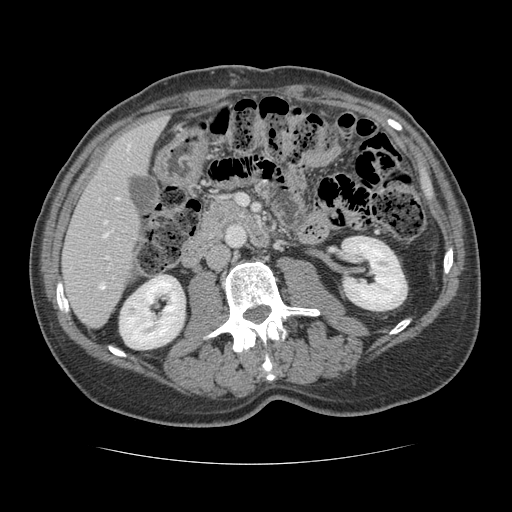
CT scan slice

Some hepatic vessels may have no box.
<segmentation>
  <hepatic_vessel>x1=99 y1=284 x2=104 y2=288, x1=116 y1=197 x2=119 y2=199, x1=127 y1=145 x2=128 y2=150, x1=112 y1=228 x2=113 y2=230, x1=106 y1=256 x2=109 y2=258, x1=104 y1=221 x2=106 y2=222, x1=104 y1=233 x2=108 y2=236</hepatic_vessel>
</segmentation>